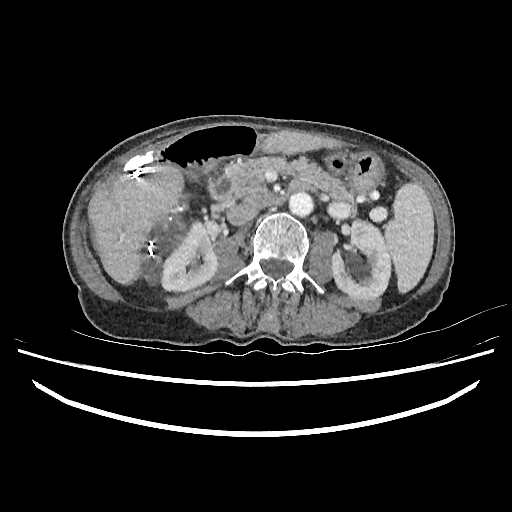

512x512. CT scan slice.
2 liver lesion regions are bounded by 91, 222, 97, 249; 141, 220, 183, 281. 2 kidney regions appear at 332, 221, 390, 299; 162, 220, 220, 291. 3 liver regions are bounded by 262, 132, 337, 153; 88, 166, 183, 284; 172, 225, 185, 248.